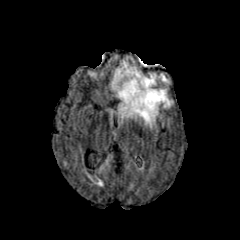
FLAIR magnetic resonance.
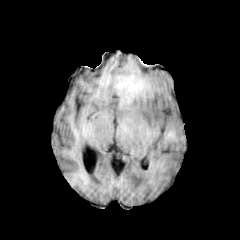
T1-weighted MR of the same slice.
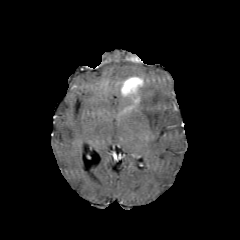
Post-contrast T1-weighted magnetic resonance of the same slice.
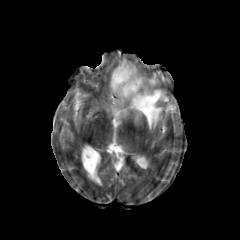
Same slice, T2-weighted MRI.
240x240.
<segmentation>
  <edema>rect(111, 61, 171, 127); rect(158, 73, 168, 82)</edema>
  <enhancing_tumor>rect(121, 76, 142, 96)</enhancing_tumor>
</segmentation>